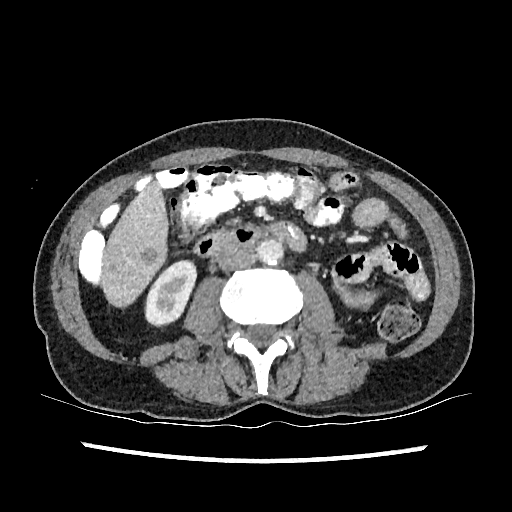

Computed tomography

<segmentation>
  <focal_liver_lesion><box>140,247,158,264</box></focal_liver_lesion>
  <liver><box>102,180,166,306</box></liver>
  <kidney><box>146,261,196,324</box></kidney>
</segmentation>